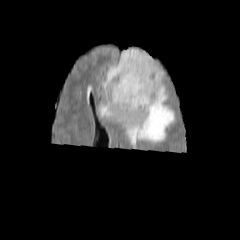
FLAIR MR.
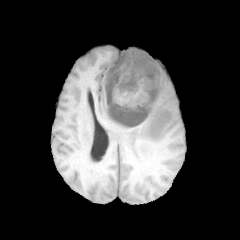
T1-weighted MR image of the same slice.
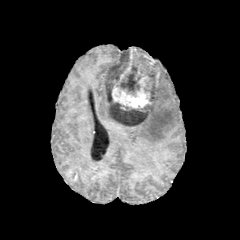
Same slice, post-contrast T1-weighted MR.
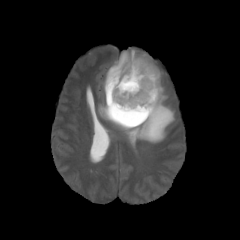
Same slice, T2-weighted MRI.
240x240
2 enhancing tumor regions are bounded by 119, 61, 132, 81; 111, 69, 151, 108. 3 edema regions appear at 135, 48, 150, 57; 106, 73, 120, 78; 98, 77, 175, 151. The non-enhancing tumor core is located at 104, 49, 160, 127.